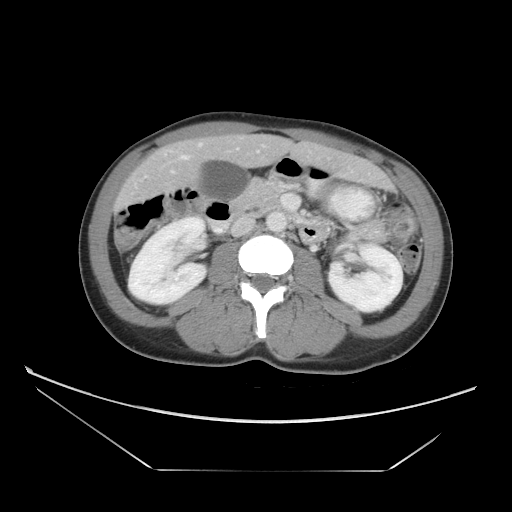 CT slice; Abdomen
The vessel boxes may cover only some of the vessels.
hepatic_vessel:
  - [177,154,190,159]